FLAIR MR.
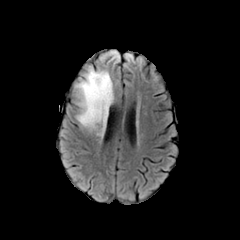
T1-weighted MRI.
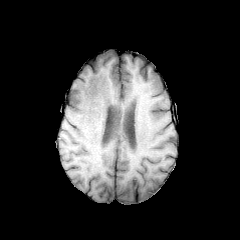
Post-contrast T1-weighted MR image.
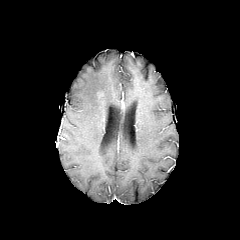
T2-weighted MR image.
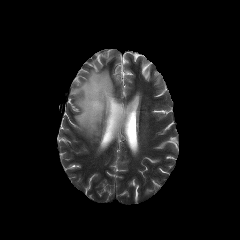
240x240, Head
Edema — [74,68,115,136].